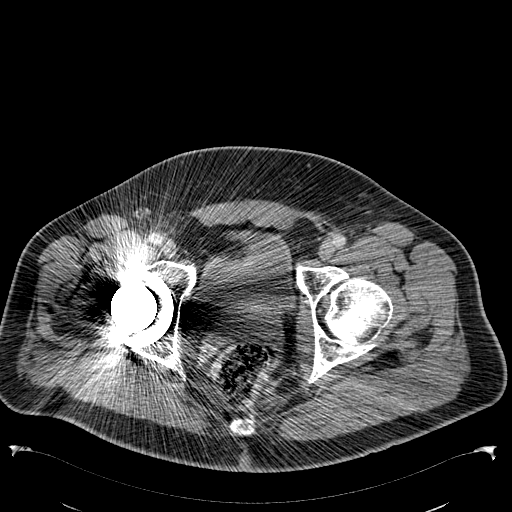
Computed tomography | Lower abdomen
Annotated regions:
• urinary bladder: (x1=195, y1=229, x2=301, y2=324)